Slice 68/588; Image size 512x512; CT image
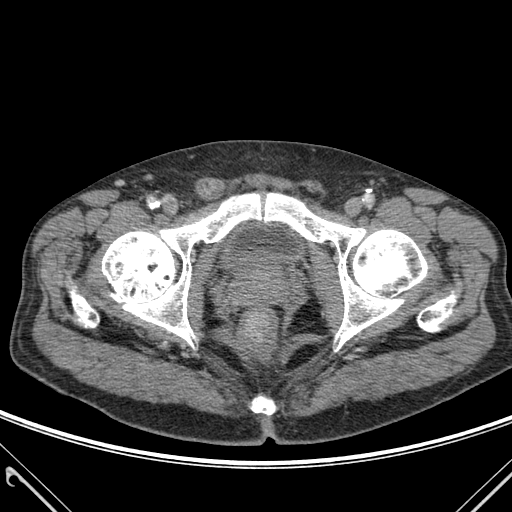
bone: (418,294,455,331), (102,193,427,350), (252,397,274,414), (71,290,98,327)